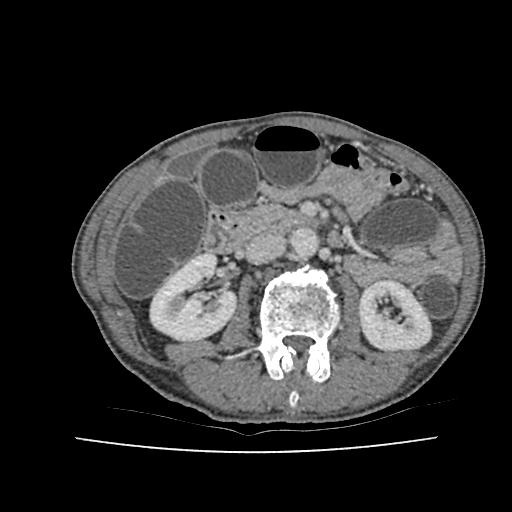

CT image.
2 kidney regions are located at [x1=360, y1=281, x2=430, y2=349], [x1=150, y1=254, x2=235, y2=340].